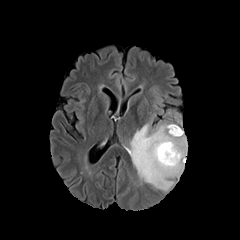
FLAIR MR.
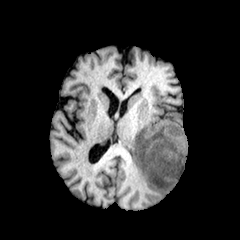
T1-weighted MR.
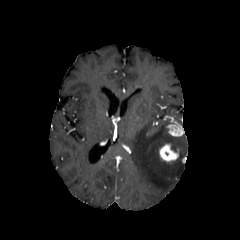
Same slice, post-contrast T1-weighted MRI.
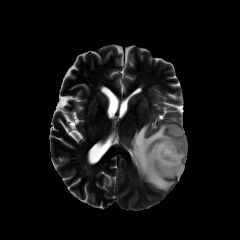
T2-weighted MR image.
Annotated regions:
- enhancing tumor: box(159, 145, 178, 162); box(167, 123, 183, 136)
- edema: box(130, 122, 187, 190)